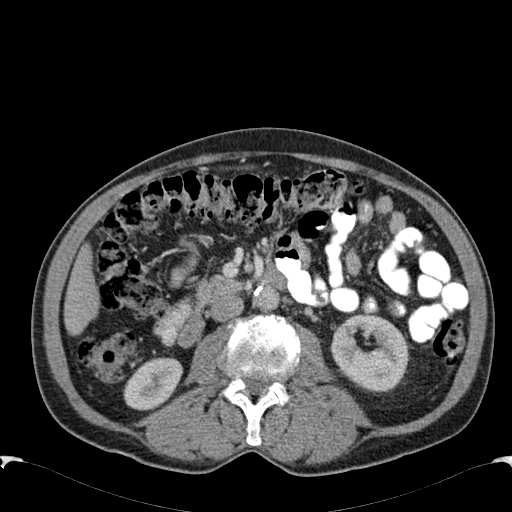
Image size 512x512 | CT

2 kidney regions are located at box=[124, 358, 181, 409]; box=[332, 318, 407, 390]. The liver is at box=[65, 245, 99, 335].